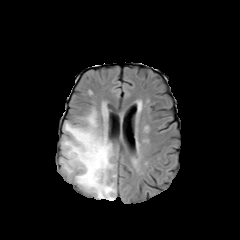
FLAIR MR.
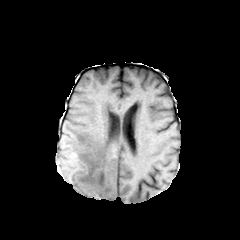
T1-weighted magnetic resonance.
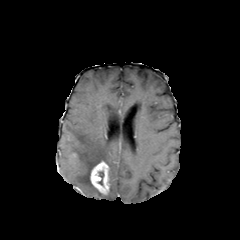
Post-contrast T1-weighted MRI of the same slice.
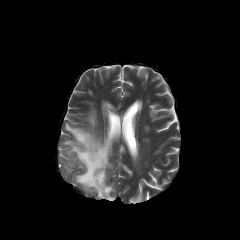
Same slice, T2-weighted MR image.
Head.
Enhancing tumor: bounding box 90:160:109:194.
Edema: bounding box 60:112:116:199.